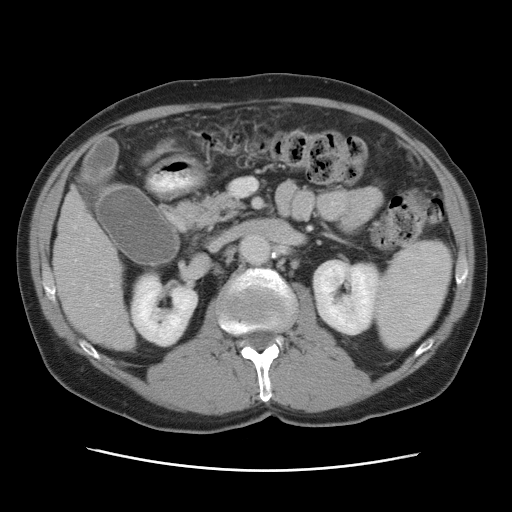

CT image.
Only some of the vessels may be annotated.
Hepatic vessel: bounding box <box>107,312,108,313</box>, <box>72,281,73,284</box>, <box>75,259,76,261</box>, <box>109,285,113,286</box>, <box>85,286,88,290</box>, <box>74,226,76,228</box>, <box>95,303,98,306</box>.